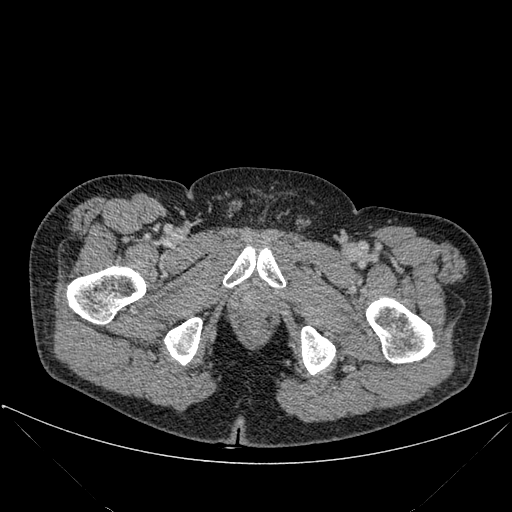 CT image; 512x512

5 bone regions are bounded by box(366, 297, 434, 362); box(223, 246, 285, 287); box(301, 326, 335, 374); box(67, 266, 145, 323); box(164, 317, 202, 364).